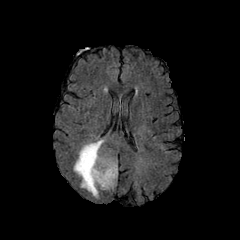
FLAIR MRI.
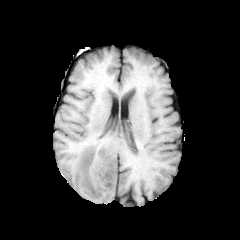
T1-weighted MRI.
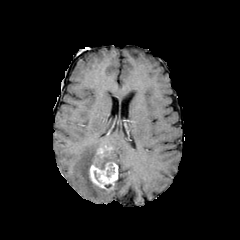
Post-contrast T1-weighted MR image of the same slice.
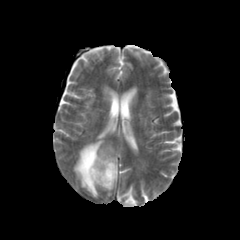
T2-weighted MR of the same slice.
240x240.
enhancing tumor: x1=89, y1=147, x2=117, y2=189 | edema: x1=73, y1=139, x2=103, y2=197